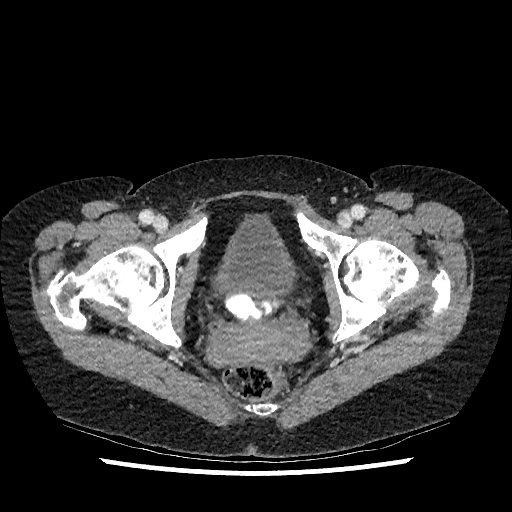
Lower abdomen. CT.

<segmentation>
  <urinary_bladder>[212, 212, 298, 293]</urinary_bladder>
</segmentation>